Thorax, 512x512, Computed tomography
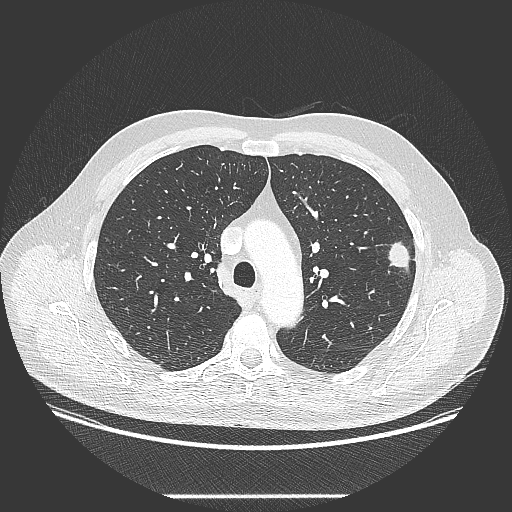

{
  "lung_tumor": [
    "l=388, t=241, r=410, b=267"
  ]
}